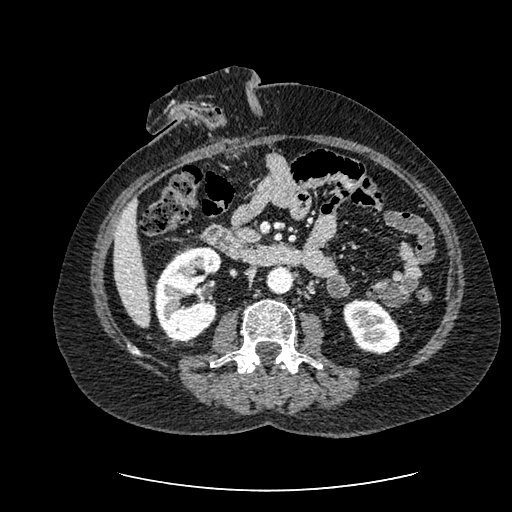

Computed tomography. Abdomen.

Kidney at [344,300,399,353], [155,248,220,340].
Liver at [114,199,149,326].